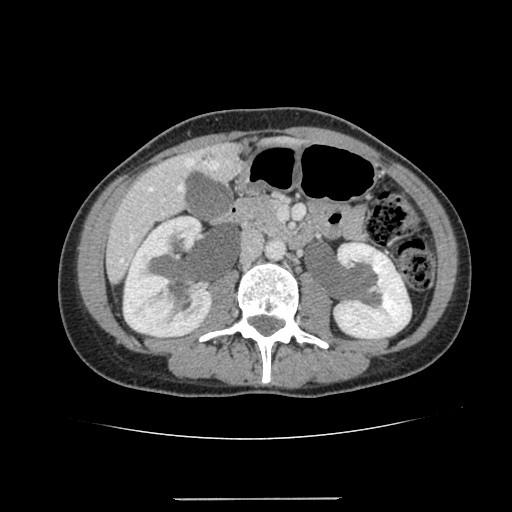 Image size 512x512 | CT image
<segmentation>
  <kidney>334:243:410:338, 123:217:210:336</kidney>
  <liver>107:142:241:283, 263:137:294:144</liver>
</segmentation>